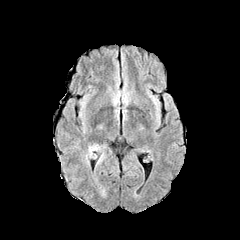
FLAIR MR.
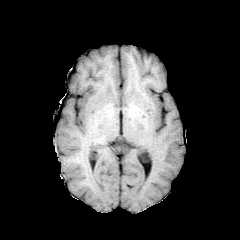
T1-weighted magnetic resonance.
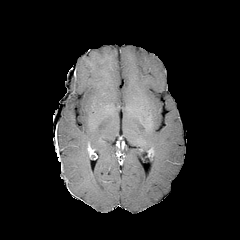
Post-contrast T1-weighted MR.
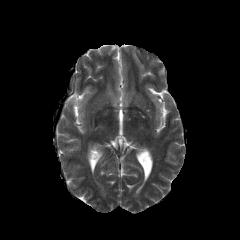
T2-weighted MRI.
Brain | 240x240 px
The edema is bounded by <bbox>91, 143, 106, 164</bbox>.